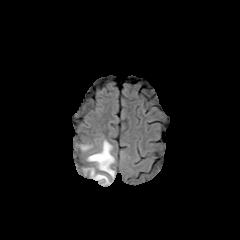
FLAIR MR image.
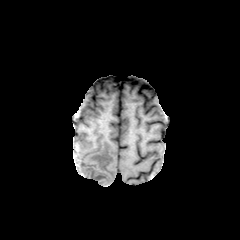
T1-weighted MR of the same slice.
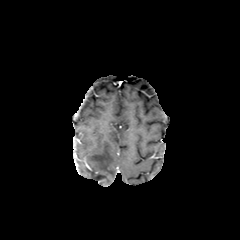
Same slice, post-contrast T1-weighted magnetic resonance.
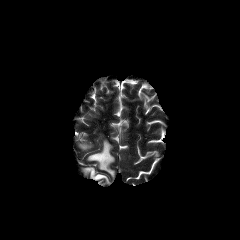
T2-weighted MR.
Head.
edema:
  - left=78, top=139, right=114, bottom=184